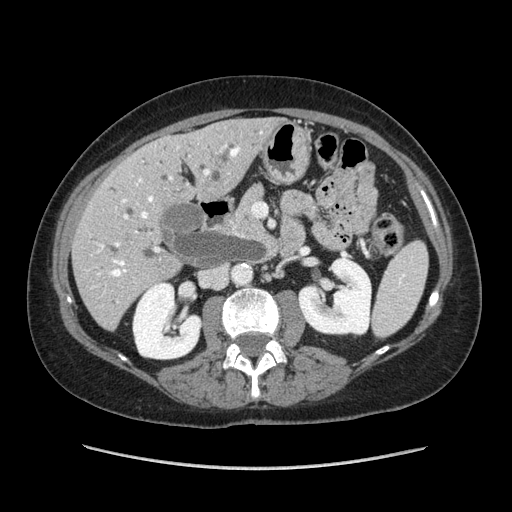

CT; 512x512
{
  "pancreas": [
    "229 180 266 240"
  ]
}